Head. 240x240 px.
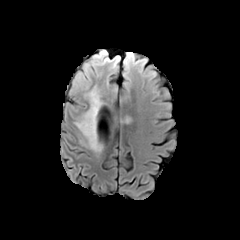
FLAIR MR.
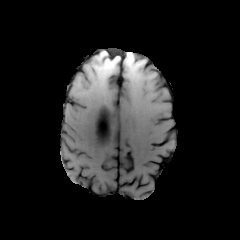
T1-weighted magnetic resonance of the same slice.
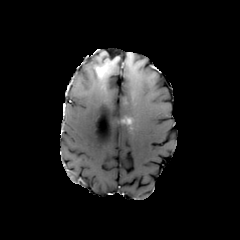
Post-contrast T1-weighted magnetic resonance of the same slice.
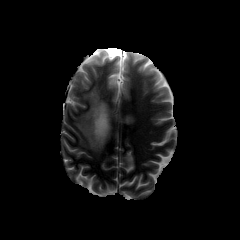
T2-weighted MR of the same slice.
Segmented structures:
• edema: 75,66,102,151; 122,53,136,77
• enhancing tumor: 104,58,117,71
• non-enhancing tumor core: 84,52,109,69